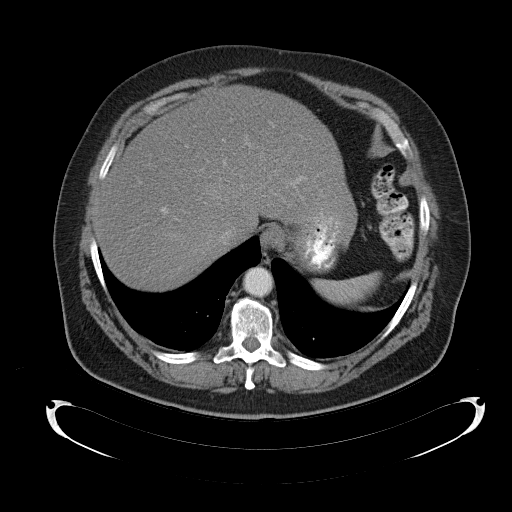 CT slice; Image size 512x512
The spleen is at x1=314 y1=274 x2=378 y2=304.